CT slice; Abdomen

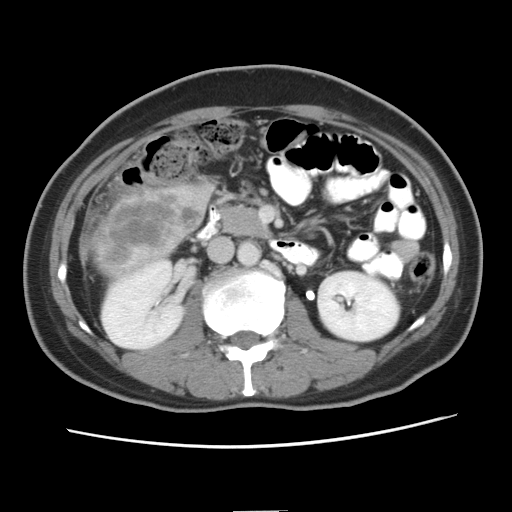

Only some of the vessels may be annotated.
The liver tumor appears at [98,191,200,268].